FLAIR magnetic resonance.
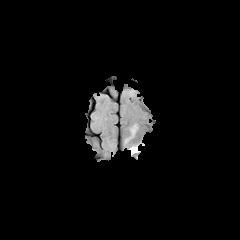
T1-weighted magnetic resonance.
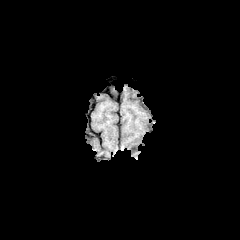
Post-contrast T1-weighted MRI.
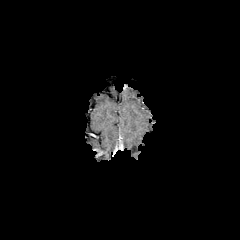
T2-weighted MR.
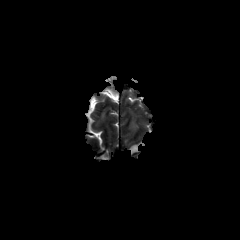
Edema — [x1=129, y1=145, x2=139, y2=155].